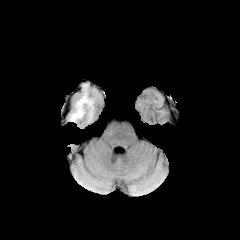
FLAIR MR.
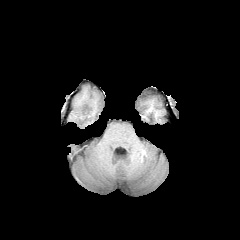
Same slice, T1-weighted MR image.
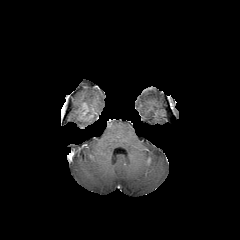
Post-contrast T1-weighted magnetic resonance of the same slice.
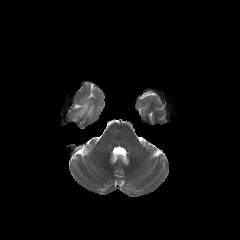
T2-weighted MR image.
240x240. Brain.
Edema = l=71, t=93, r=93, b=121.